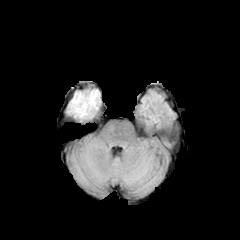
FLAIR MRI.
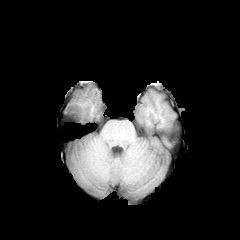
T1-weighted magnetic resonance of the same slice.
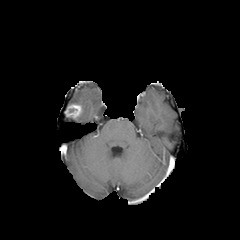
Post-contrast T1-weighted MR image.
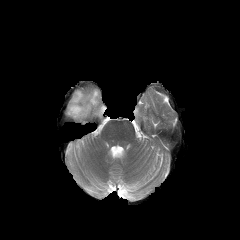
T2-weighted magnetic resonance.
Enhancing tumor = box(65, 104, 82, 118).
Edema = box(69, 89, 100, 121).